CT image. Image width 344 mm. Slice 230/466. 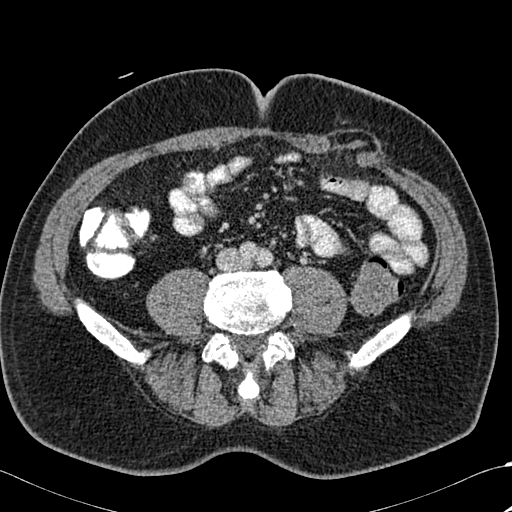

Annotated regions:
* bone: box=[258, 332, 294, 369]; box=[77, 302, 144, 363]; box=[350, 315, 410, 367]; box=[202, 270, 291, 401]